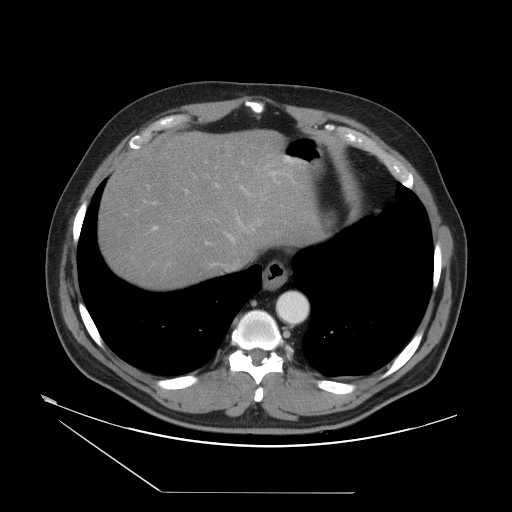
512x512 | Abdomen | CT
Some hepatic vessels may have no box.
{"hepatic_vessel": ["[x1=215, y1=184, x2=218, y2=187]", "[x1=235, y1=212, x2=261, y2=233]", "[x1=152, y1=202, x2=154, y2=204]", "[x1=226, y1=235, x2=234, y2=242]", "[x1=211, y1=263, x2=220, y2=265]", "[x1=239, y1=186, x2=249, y2=195]", "[x1=152, y1=226, x2=156, y2=230]", "[x1=241, y1=161, x2=243, y2=164]", "[x1=269, y1=169, x2=294, y2=183]", "[x1=184, y1=190, x2=186, y2=192]", "[x1=205, y1=242, x2=209, y2=245]", "[x1=144, y1=201, x2=145, y2=202]"], "liver_tumor": ["[x1=220, y1=148, x2=226, y2=155]"]}